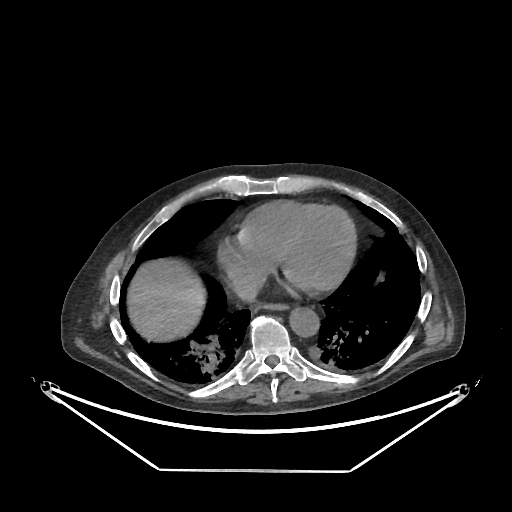
CT slice. Abdomen.
Segmented structures:
- liver: x1=127, y1=259, x2=205, y2=341